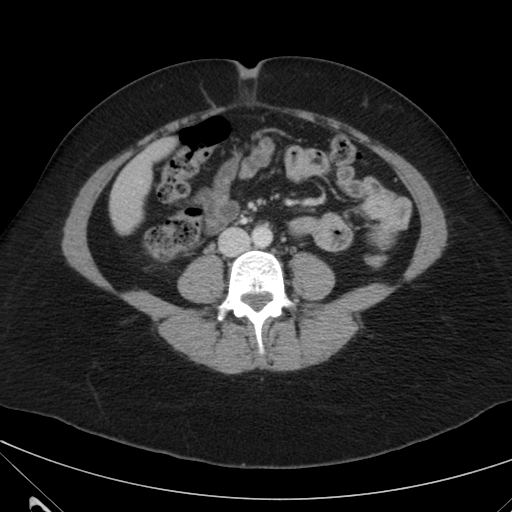

CT image. 512x512 px.
Liver: bounding box 111, 144, 164, 227.